Computed tomography, 512x512 px, Slice index 461

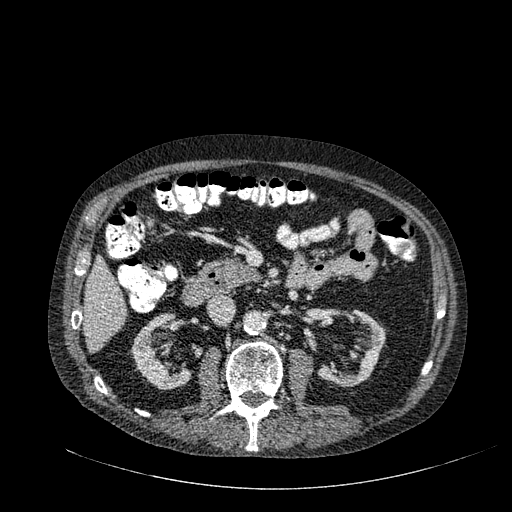
The liver is at (x1=84, y1=255, x2=126, y2=351). 2 kidney regions are located at (x1=131, y1=313, x2=191, y2=389), (x1=317, y1=310, x2=385, y2=386).